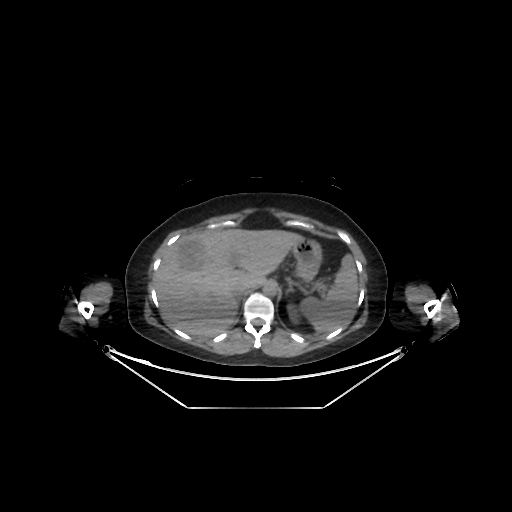 CT; Abdomen
The kidney is at 287, 304, 301, 323. The liver is located at 152, 227, 301, 339.